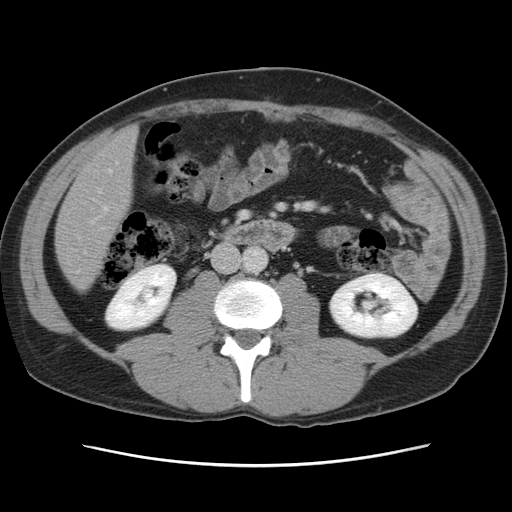
CT slice, Image size 512x512, Abdomen
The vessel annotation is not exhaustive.
Hepatic vessel: bounding box 109:169:111:173, 104:207:107:211, 93:199:94:200, 84:252:86:253, 77:271:79:273.